Field of view 240x240 mm; Image size 240x240; Brain
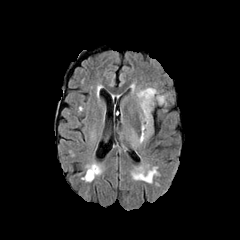
FLAIR MRI.
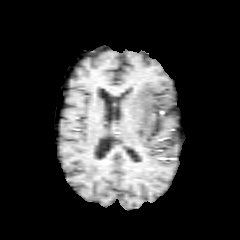
Same slice, T1-weighted MR.
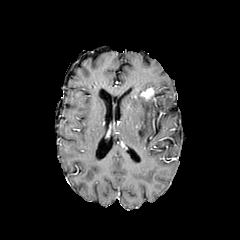
Post-contrast T1-weighted MRI.
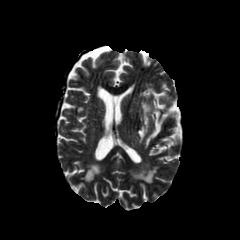
T2-weighted MRI.
Edema: bounding box 137, 87, 166, 142.
Enhancing tumor: bounding box 142, 89, 152, 97.